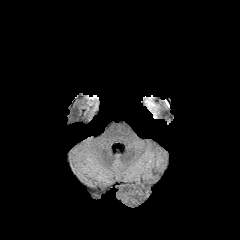
FLAIR MR image.
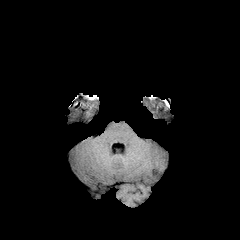
T1-weighted MR.
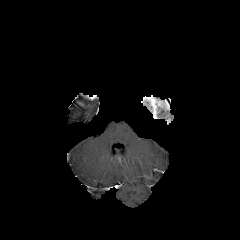
Same slice, post-contrast T1-weighted MRI.
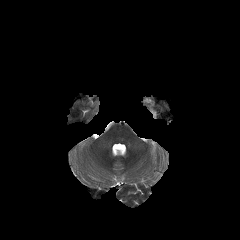
T2-weighted MR.
240x240
Segmented structures:
• non-enhancing tumor core: bbox=[144, 99, 155, 109]
• edema: bbox=[149, 101, 167, 114]